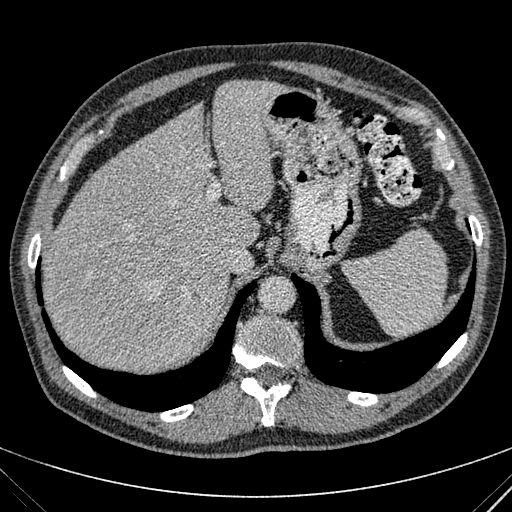
Abdomen, CT, 512x512 px
{"liver": ["rect(43, 81, 279, 369)"]}